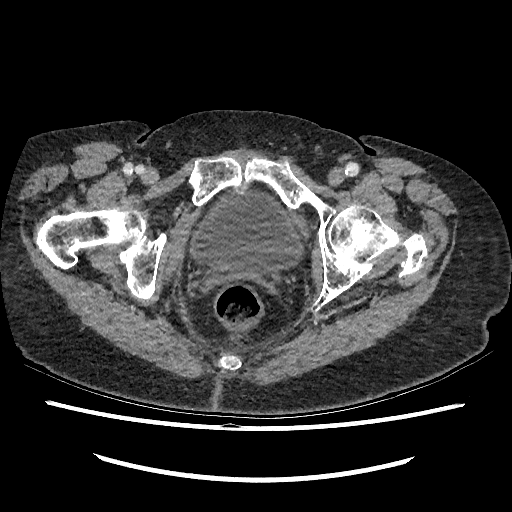

Image size 512x512, Pelvis, CT slice
Urinary bladder — (left=185, top=186, right=304, bottom=285).